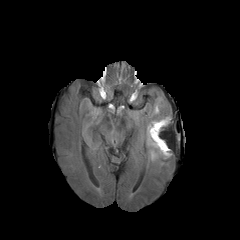
FLAIR MR.
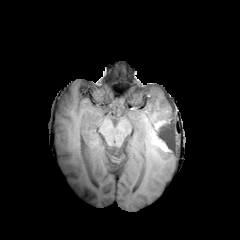
T1-weighted MRI.
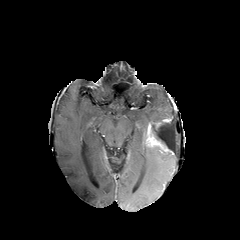
Post-contrast T1-weighted magnetic resonance.
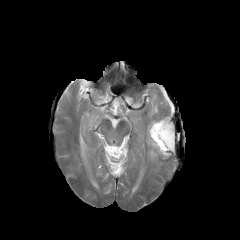
T2-weighted MR image.
Brain
<segmentation>
  <edema><box>140,97,171,139</box>, <box>147,145,171,162</box>, <box>94,90,109,101</box></edema>
  <non-enhancing_tumor_core><box>152,120,172,149</box></non-enhancing_tumor_core>
  <enhancing_tumor><box>148,124,169,153</box></enhancing_tumor>
</segmentation>